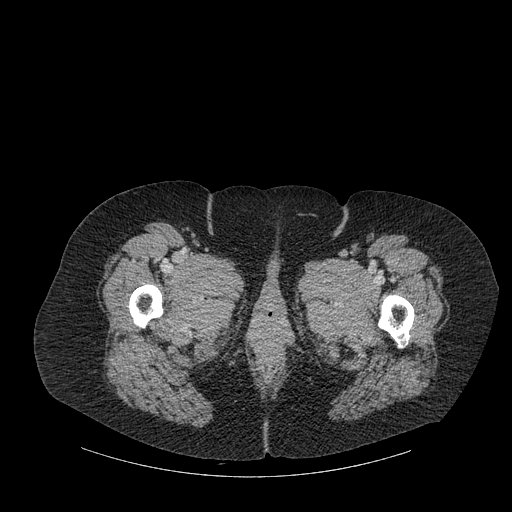

CT scan slice. Image size 512x512. bone:
  - x1=129, y1=284, x2=162, y2=327
  - x1=378, y1=295, x2=414, y2=347